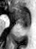
MR
Anterior hippocampus = l=12, t=7, r=29, b=19.
Posterior hippocampus = l=16, t=20, r=29, b=28.